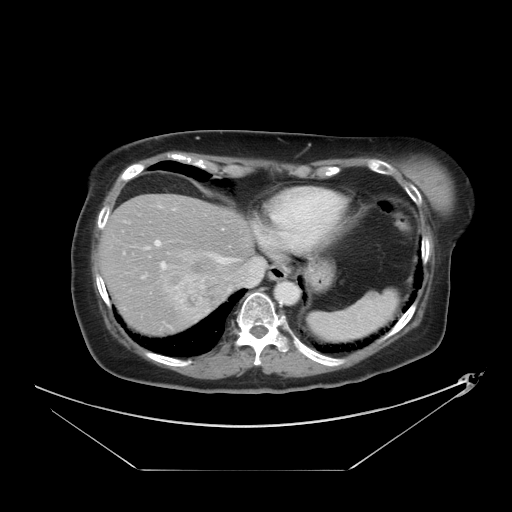
CT. 512x512. Abdomen. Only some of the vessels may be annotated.
{
  "liver_tumor": [
    "(163,255,230,317)"
  ],
  "hepatic_vessel": [
    "(246,260,261,285)",
    "(155,241,159,245)",
    "(145,247,148,248)",
    "(142,276,144,277)",
    "(161,262,165,268)",
    "(216,256,238,263)"
  ]
}